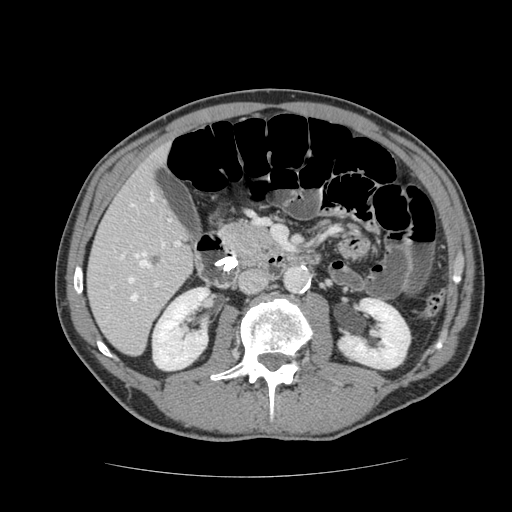 CT scan slice, 512x512

* pancreatic tumor: (x1=237, y1=224, x2=263, y2=242)
* pancreas: (x1=223, y1=218, x2=275, y2=270)